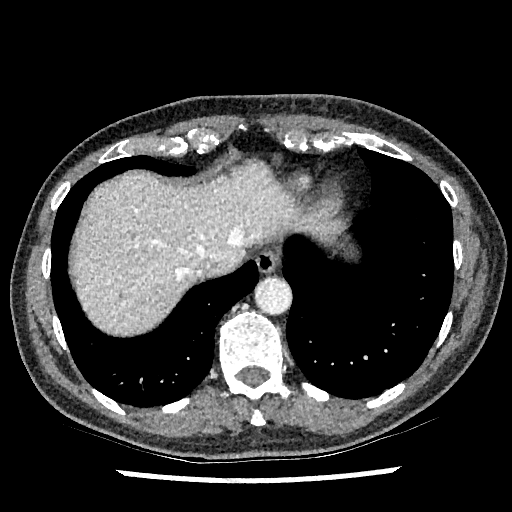

CT scan slice
Liver: bounding box (left=70, top=160, right=345, bottom=336).